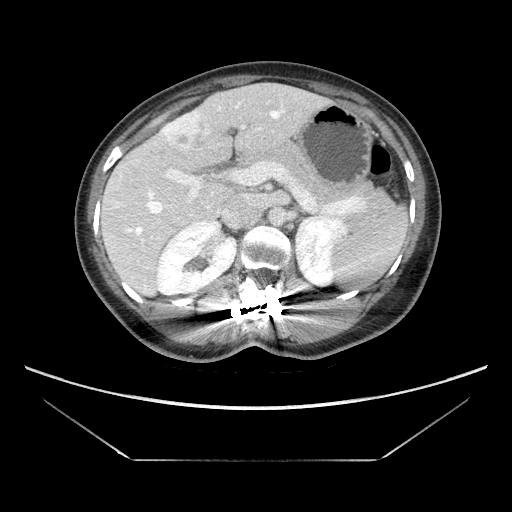

Liver. CT image.
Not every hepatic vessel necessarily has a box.
liver_tumor:
  - region(163, 115, 208, 145)
hepatic_vessel:
  - region(232, 163, 287, 184)
  - region(167, 169, 200, 201)
  - region(148, 201, 161, 211)